Slice index 86. Brain.
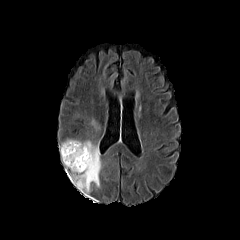
FLAIR MR image.
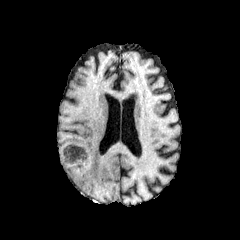
Same slice, T1-weighted MR image.
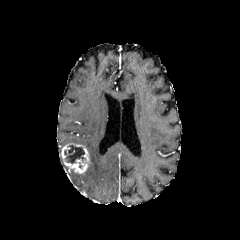
Post-contrast T1-weighted MR.
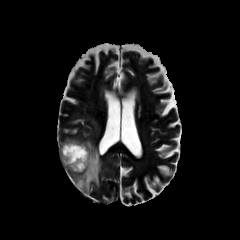
T2-weighted MRI of the same slice.
enhancing_tumor:
  - [61,142,91,173]
edema:
  - [61,139,102,195]
  - [88,118,100,131]
non-enhancing_tumor_core:
  - [64,145,86,163]